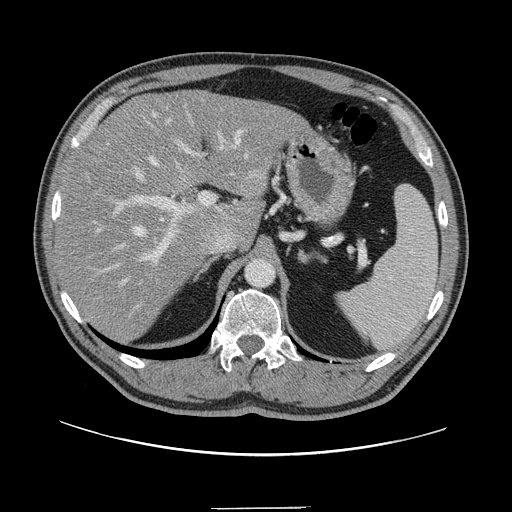 Liver. CT slice.
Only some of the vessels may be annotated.
Top 15 of 21 hepatic vessel regions: 197:153:203:156, 101:268:111:271, 219:134:223:149, 112:264:119:267, 141:227:178:262, 233:130:242:148, 96:229:99:232, 136:171:142:178, 199:193:216:206, 178:142:189:152, 134:228:145:235, 116:196:189:215, 150:158:157:165, 122:280:126:284, 117:245:123:248.
Liver tumor: 239:172:266:197.